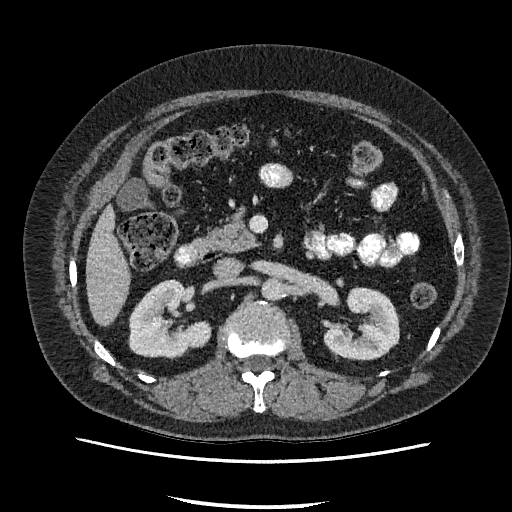
Liver, 512x512, CT scan slice

liver: (85,205,130,325) | kidney: (130,280,209,356), (325,289,398,358)